CT, Image size 512x512, Liver 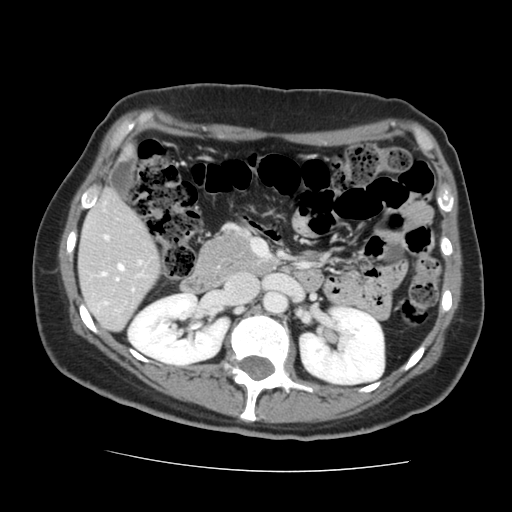
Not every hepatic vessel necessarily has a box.
Hepatic vessel — bbox(138, 261, 141, 264); bbox(101, 272, 105, 275); bbox(116, 278, 117, 280); bbox(104, 236, 107, 239); bbox(137, 275, 141, 276); bbox(118, 265, 123, 270).